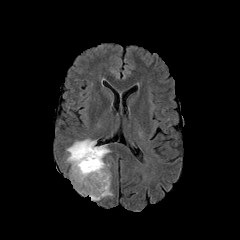
FLAIR magnetic resonance.
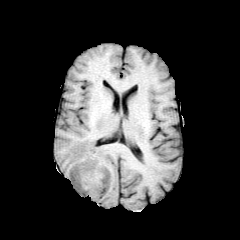
T1-weighted MRI.
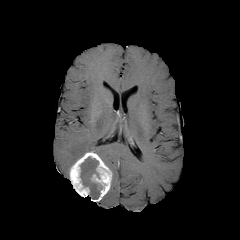
Same slice, post-contrast T1-weighted magnetic resonance.
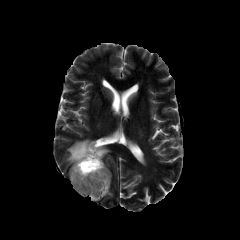
Same slice, T2-weighted magnetic resonance.
Non-enhancing tumor core = x1=80 y1=157 x2=99 y2=198.
Enhancing tumor = x1=69 y1=150 x2=111 y2=201.
Edema = x1=66 y1=138 x2=110 y2=166.